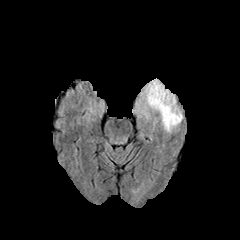
FLAIR MR image.
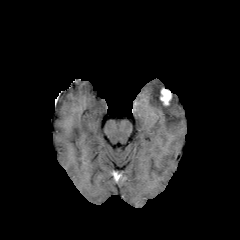
T1-weighted MR image of the same slice.
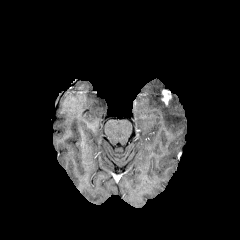
Post-contrast T1-weighted MRI of the same slice.
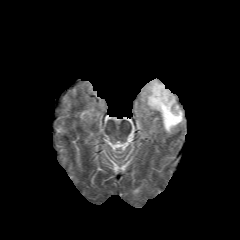
T2-weighted MR image of the same slice.
Image size 240x240, Brain
Segmented structures:
• edema: 136:78:182:134
• enhancing tumor: 161:89:171:105